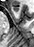
Hippocampus | MRI slice

{
  "anterior_hippocampus": [
    "box=[14, 7, 18, 11]"
  ]
}